MR. 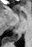

Posterior hippocampus: bounding box [7,34,21,41].